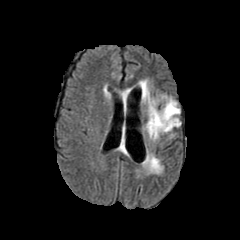
FLAIR MR.
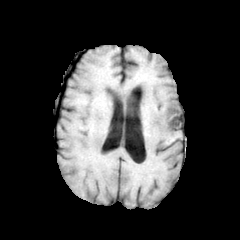
T1-weighted MR of the same slice.
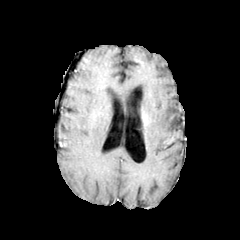
Post-contrast T1-weighted MR image.
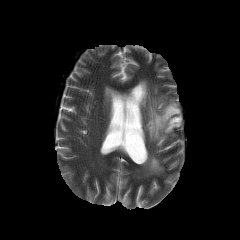
T2-weighted MRI.
Brain, Image size 240x240
edema:
  - [138,80,181,142]
  - [121,93,127,111]
  - [144,153,162,173]